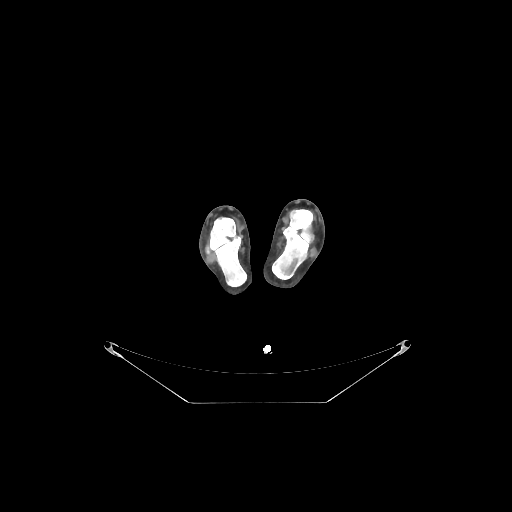

Image size 512x512, CT slice
<segmentation>
  <bone>206 217 246 286, 272 209 313 279</bone>
</segmentation>